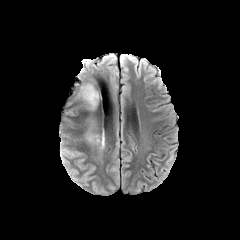
FLAIR MRI.
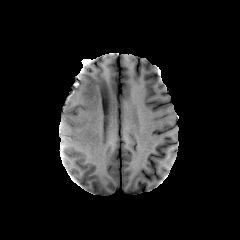
Same slice, T1-weighted MRI.
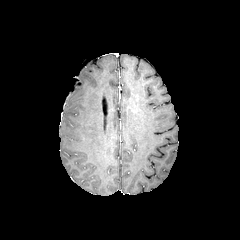
Post-contrast T1-weighted MRI.
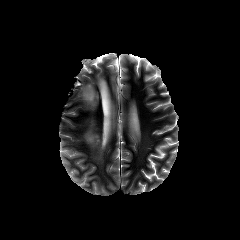
T2-weighted magnetic resonance.
Brain
Annotated regions:
* edema: l=86, t=129, r=105, b=149; l=81, t=84, r=98, b=110